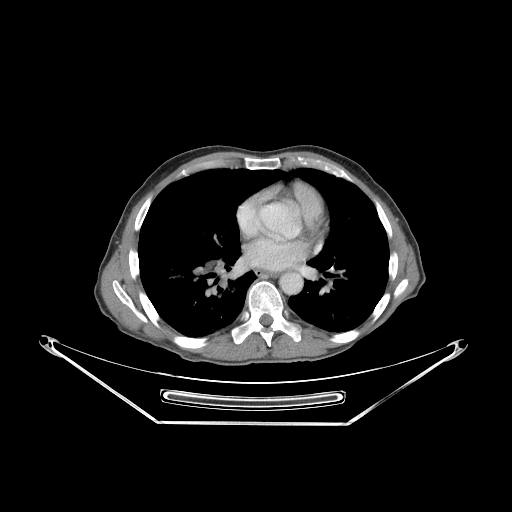

CT. {
  "lung": [
    "(138,168,389,336)"
  ],
  "bone": [
    "(331,331,358,342)",
    "(373,294,389,320)",
    "(113,281,146,321)",
    "(245,158,279,169)",
    "(232,281,299,346)",
    "(376,202,391,235)",
    "(129,250,138,278)",
    "(389,253,397,278)",
    "(175,337,205,348)",
    "(395,280,407,296)",
    "(135,198,150,229)",
    "(140,293,158,326)"
  ]
}